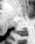
Magnetic resonance. Image size 35x44. Hippocampus.

{
  "posterior_hippocampus": [
    {"x1": 16, "y1": 28, "x2": 27, "y2": 36}
  ]
}